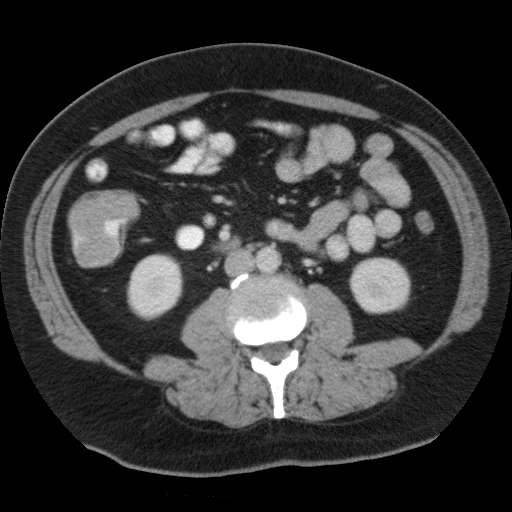 CT scan slice
Segmented structures:
* colon tumor: 71, 191, 137, 264